Image width 400 mm; Slice index 31; CT slice; 512x512 px
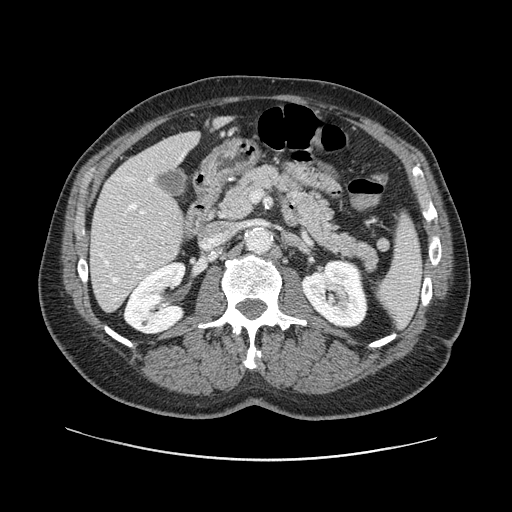 The pancreas appears at region(216, 165, 378, 272).